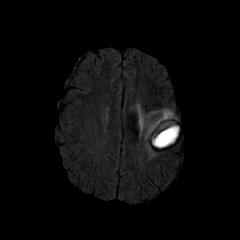
FLAIR MRI.
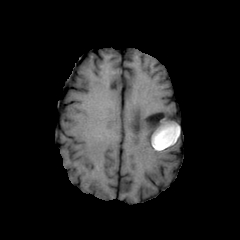
T1-weighted MR image.
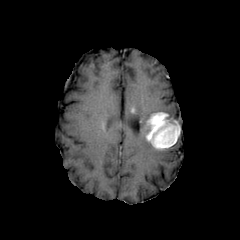
Same slice, post-contrast T1-weighted MR image.
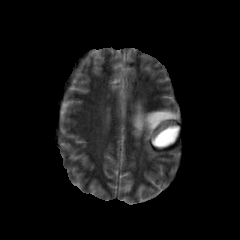
T2-weighted MR image of the same slice.
Image size 240x240
The enhancing tumor lies within box=[146, 112, 179, 147]. The edema lies within box=[131, 100, 174, 160]. The non-enhancing tumor core appears at box=[165, 112, 177, 124].